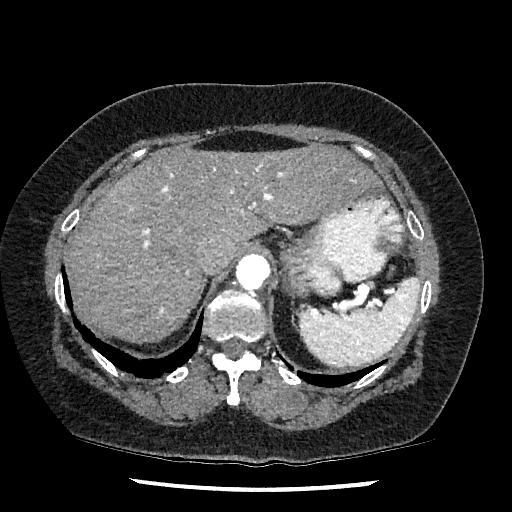

CT image, 512x512
liver: [x1=68, y1=144, x2=381, y2=342]